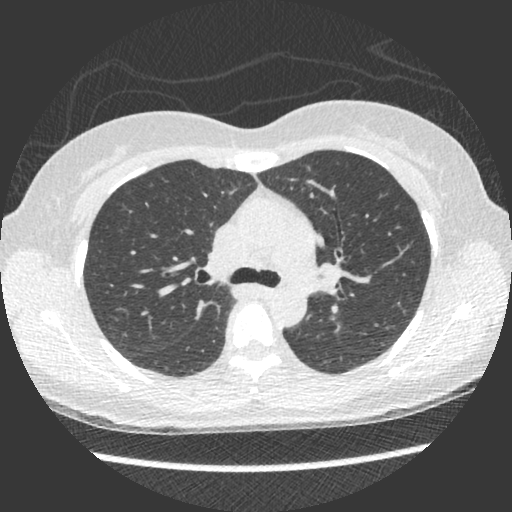 Image size 512x512 | Chest | Computed tomography
Lung tumor: bounding box (left=329, top=313, right=342, bottom=325).